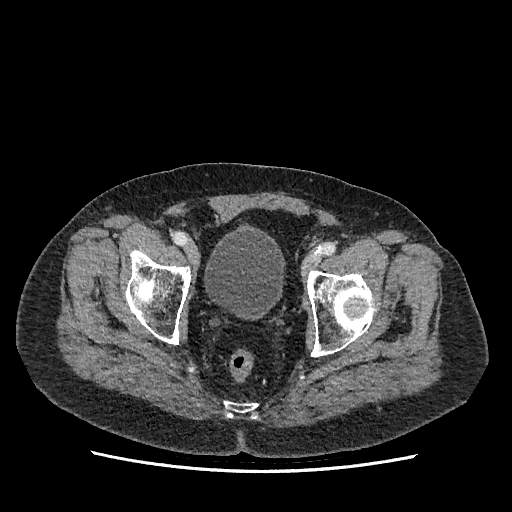
CT slice
{
  "urinary_bladder": [
    "(204,230,284,317)"
  ]
}